Abdomen; Slice 66 of 121; CT slice; Image width 418 mm

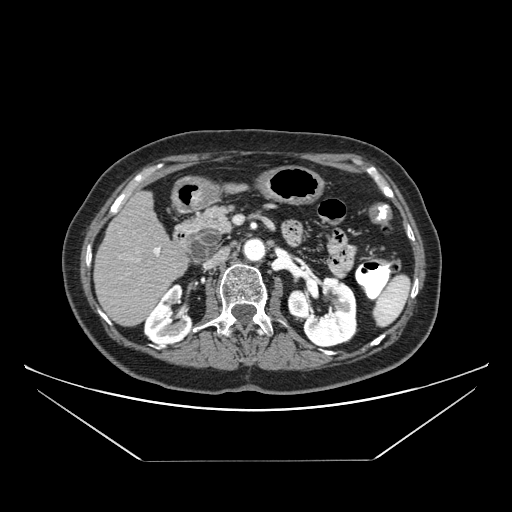 The pancreas lies within 177 206 233 265. The pancreatic tumor is bounded by 189 229 219 263.